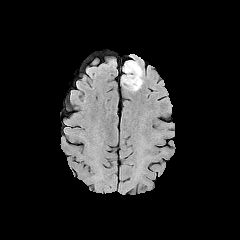
FLAIR magnetic resonance.
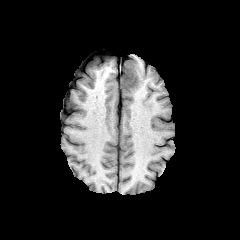
T1-weighted MR.
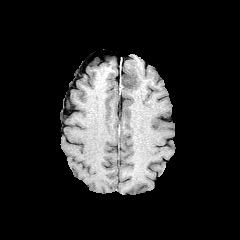
Post-contrast T1-weighted MR image.
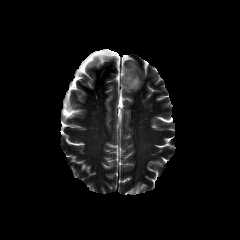
Same slice, T2-weighted MRI.
Brain.
Edema = (left=125, top=60, right=143, bottom=91).
Non-enhancing tumor core = (left=134, top=62, right=140, bottom=77), (left=121, top=64, right=137, bottom=89).